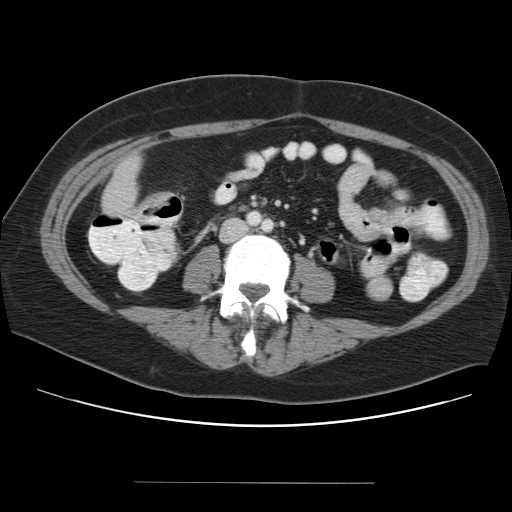
512x512 | Computed tomography

The colon tumor is at rect(130, 192, 168, 215).